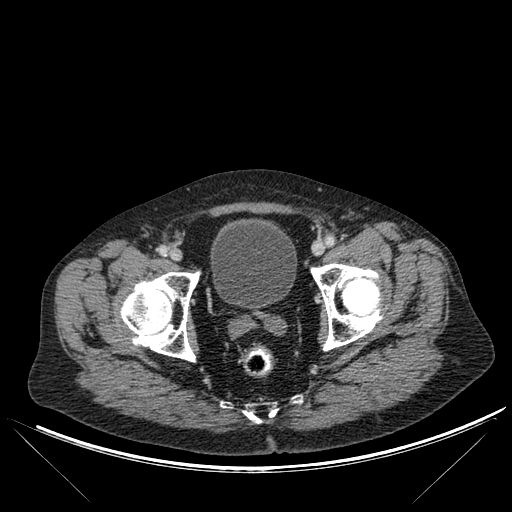

Pelvis. CT image.

4 bone regions appear at 311:263:382:350, 243:404:261:423, 267:403:277:417, 120:272:199:361. The urinary bladder appears at 210:218:296:307.